Lower abdomen, CT 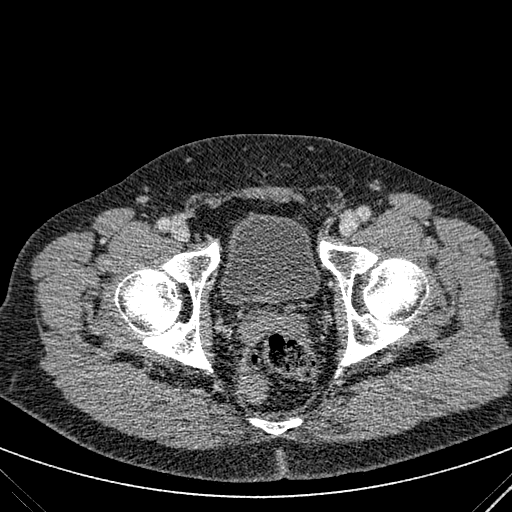
urinary_bladder:
  - bbox(218, 211, 321, 312)